CT scan slice; Slice 22 of 76; Abdomen; 512x512 px

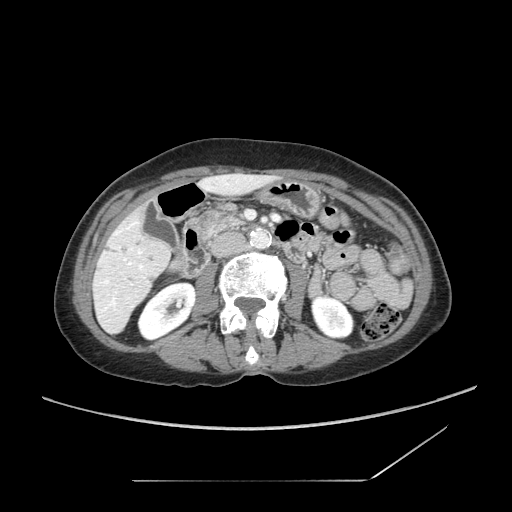 {"pancreas": ["region(198, 207, 243, 239)"], "pancreatic_tumor": ["region(203, 210, 226, 226)"]}